CT scan slice, Liver

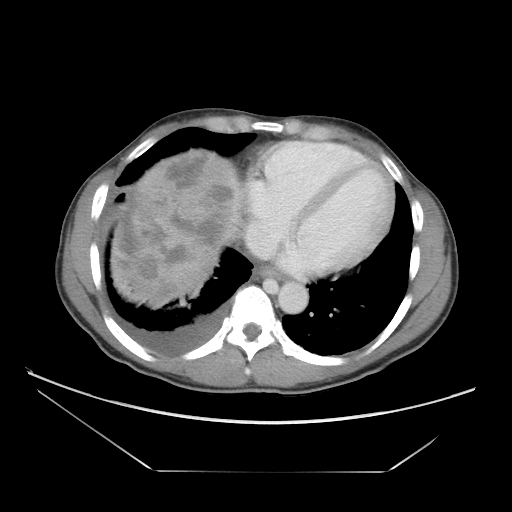 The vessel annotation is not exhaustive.
Liver tumor at 112 152 241 302.